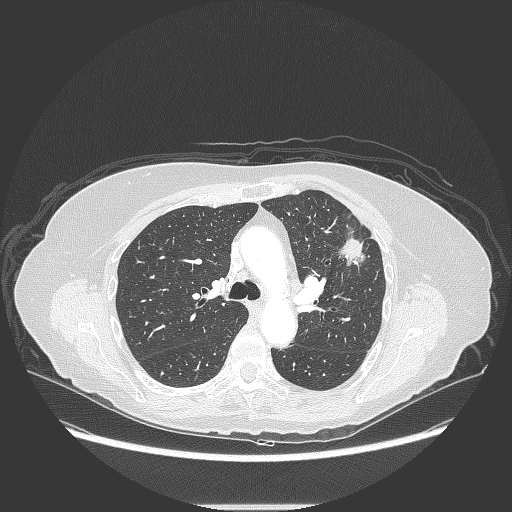

Lung; Computed tomography; Image size 512x512
{
  "lung_tumor": [
    "[x1=336, y1=226, x2=368, y2=273]"
  ]
}